CT, Field of view 330x330 mm

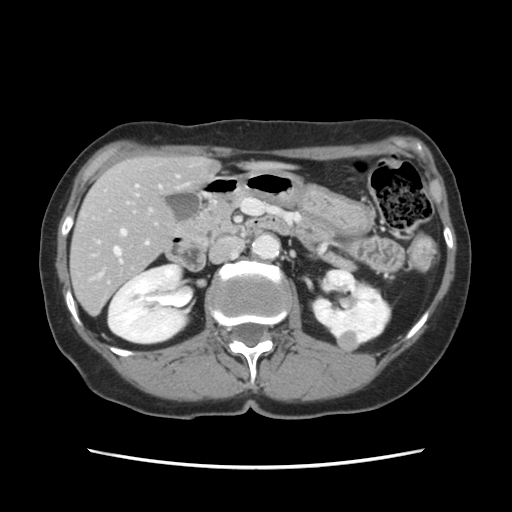

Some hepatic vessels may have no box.
hepatic vessel: bbox(121, 230, 125, 235); bbox(135, 185, 137, 187); bbox(146, 241, 148, 244); bbox(114, 248, 120, 255)